Abdomen | Image size 512x512 | CT scan slice | Slice 59/131

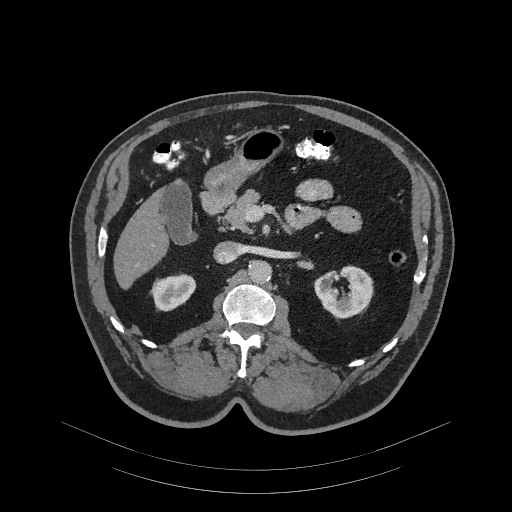
{"pancreas": ["bbox=[226, 190, 258, 231]"]}